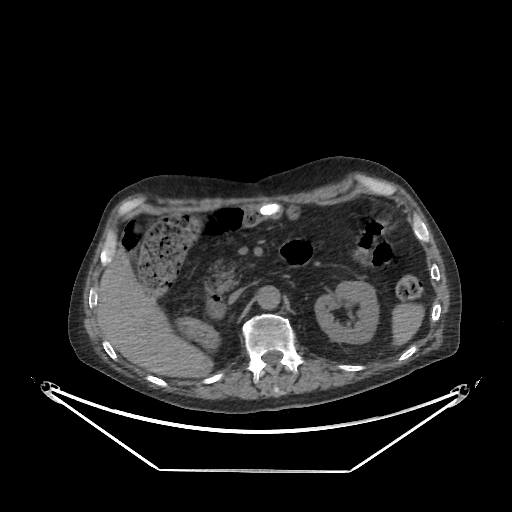

CT slice
Liver = (left=96, top=248, right=212, bottom=377).
Kidney = (left=315, top=281, right=378, bottom=343).